Abdomen | Slice 216 of 696 | CT image 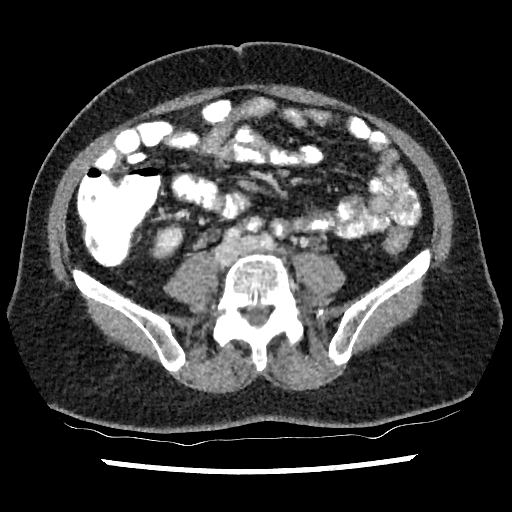
Kidney: bbox(158, 230, 179, 250).